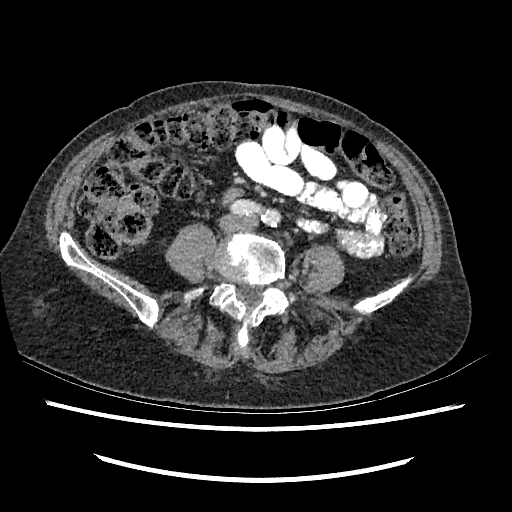 CT, Abdomen
Kidney at box(155, 234, 172, 253).